FLAIR MR.
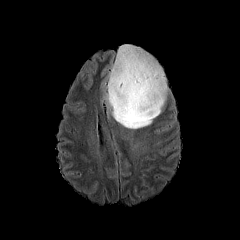
T1-weighted MR image.
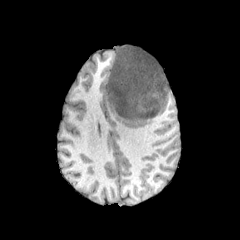
Post-contrast T1-weighted MR.
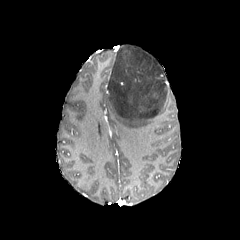
T2-weighted MRI.
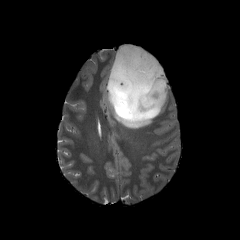
Image size 240x240.
Annotated regions:
- edema: box=[107, 44, 168, 129]